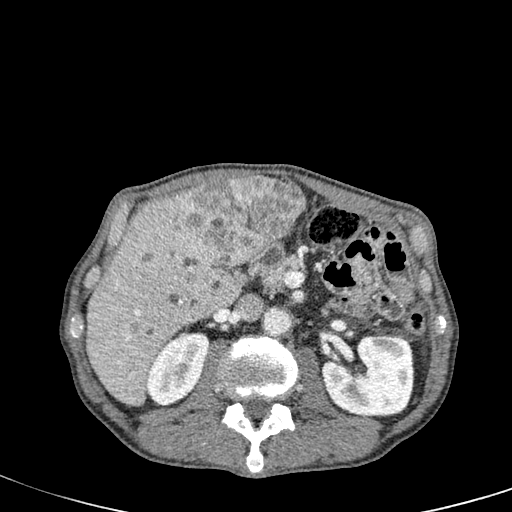
Liver. CT scan slice. Kidney: 323 337 412 415, 145 334 208 404.
Liver: 86 190 239 406, 295 197 305 221.
Focal liver lesion: 186 176 304 264, 187 272 207 282.